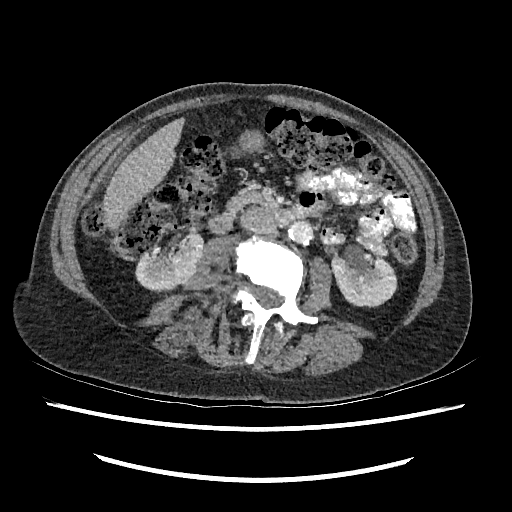
Image size 512x512, CT, Abdomen
- liver: rect(104, 119, 183, 227)
- kidney: rect(332, 259, 396, 305); rect(136, 236, 202, 289)